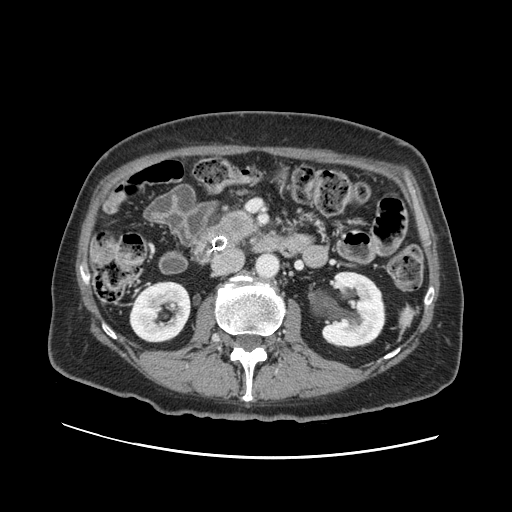

Image size 512x512, CT scan slice

Pancreatic tumor: x1=216 y1=210 x2=258 y2=243.
Pancreas: x1=203 y1=208 x2=259 y2=253.